Field of view 404 mm wide, 0.70 mm slice spacing | 512x512 px | Lower abdomen | CT image

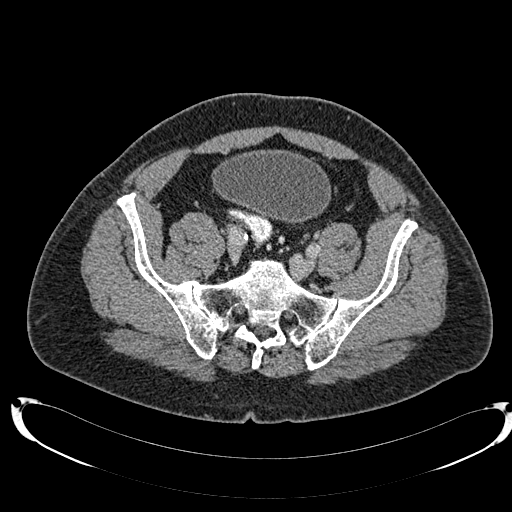 The urinary bladder appears at (214, 149, 330, 223).